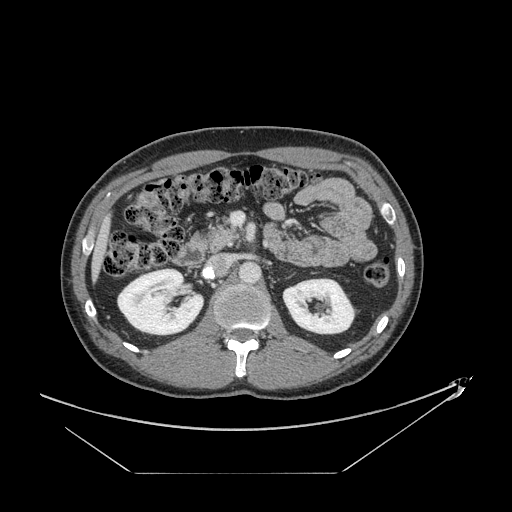
CT scan slice, Abdomen

The pancreas lies within (193, 222, 242, 252).